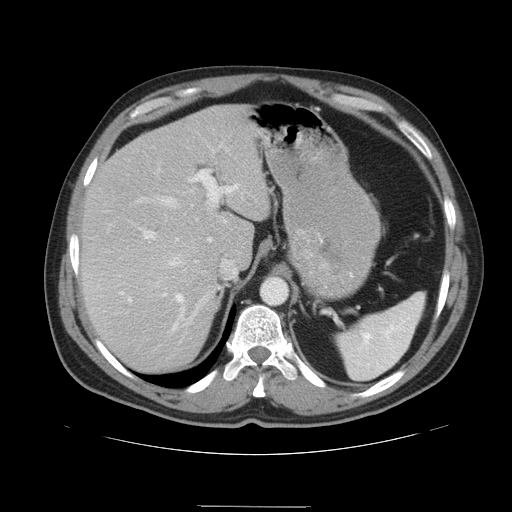
Computed tomography | Liver | 512x512
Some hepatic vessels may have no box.
Principal 15 of 18 hepatic vessel regions: (x1=172, y1=323, x2=177, y2=332), (x1=208, y1=238, x2=211, y2=241), (x1=169, y1=258, x2=180, y2=265), (x1=175, y1=238, x2=178, y2=241), (x1=221, y1=260, x2=236, y2=277), (x1=211, y1=148, x2=214, y2=153), (x1=155, y1=196, x2=176, y2=206), (x1=221, y1=218, x2=224, y2=220), (x1=141, y1=198, x2=147, y2=201), (x1=142, y1=231, x2=156, y2=239), (x1=156, y1=280, x2=159, y2=286), (x1=219, y1=143, x2=226, y2=149), (x1=175, y1=293, x2=210, y2=326), (x1=129, y1=298, x2=131, y2=302), (x1=188, y1=170, x2=238, y2=206).